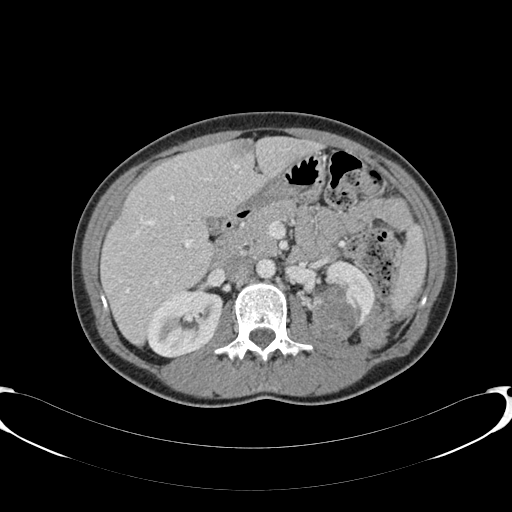 Abdomen; Computed tomography
{
  "liver": [
    "102,137,322,343"
  ],
  "kidney": [
    "312,262,374,350",
    "148,291,221,356"
  ],
  "hepatic_lesion": [
    "233,139,252,155"
  ]
}